512x512 px, Slice 217/908, Pelvis, Computed tomography
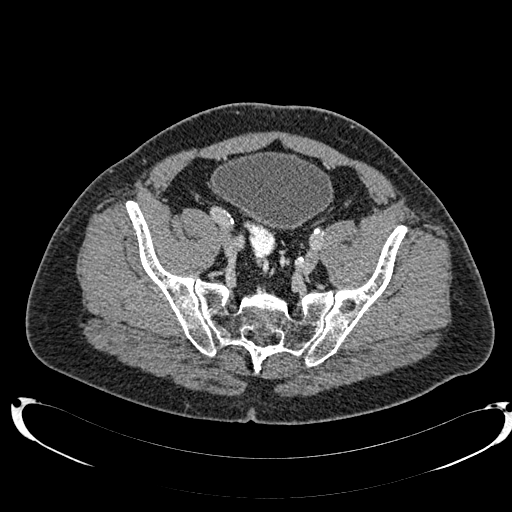
Urinary bladder = (left=212, top=152, right=332, bottom=229).